512x512 | Field of view 306x306 mm | Chest | CT 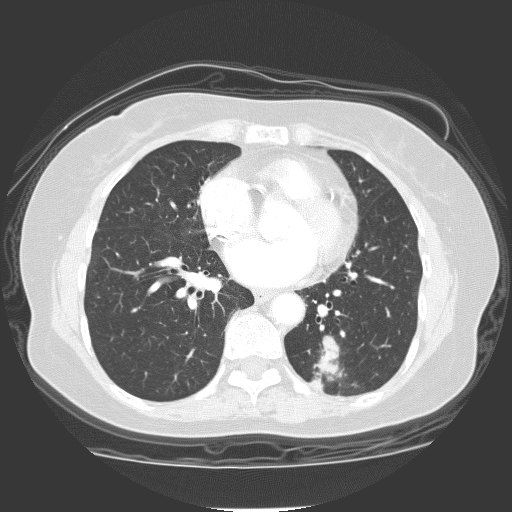
Lung tumor = l=306, t=336, r=341, b=391.